Slice index 109; Brain; Field of view 240 mm wide, 1.00 mm slice spacing
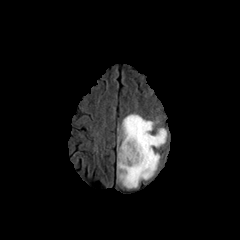
FLAIR MR.
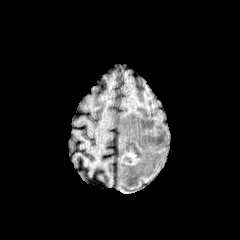
T1-weighted magnetic resonance.
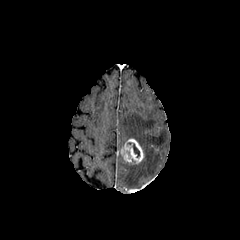
Post-contrast T1-weighted MR.
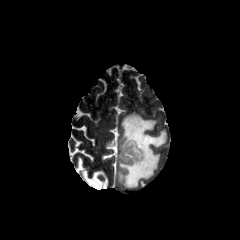
Same slice, T2-weighted MRI.
Edema: (left=117, top=113, right=167, bottom=188).
Non-enhancing tumor core: (left=133, top=143, right=140, bottom=157).
Enhancing tumor: (left=119, top=139, right=144, bottom=164).